FLAIR magnetic resonance.
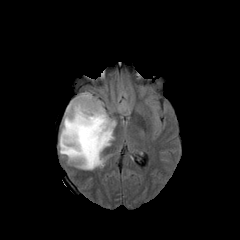
T1-weighted MR.
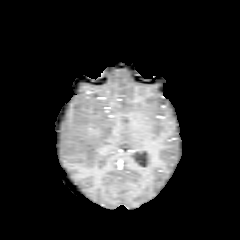
Post-contrast T1-weighted MRI.
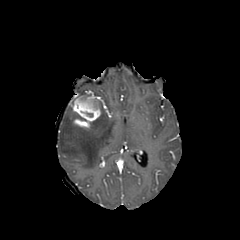
T2-weighted magnetic resonance.
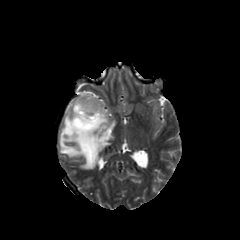
Head
The enhancing tumor is bounded by region(69, 95, 101, 127). The non-enhancing tumor core lies within region(73, 113, 85, 121). The edema appears at region(59, 101, 115, 169).